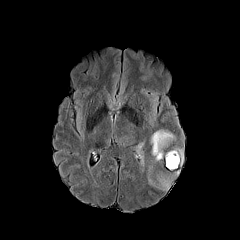
FLAIR MRI.
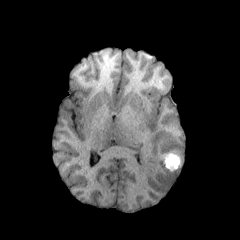
T1-weighted MR of the same slice.
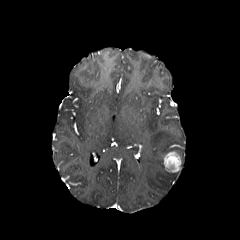
Post-contrast T1-weighted MR of the same slice.
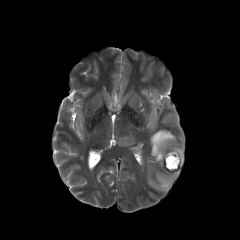
T2-weighted MR image of the same slice.
240x240
enhancing_tumor:
  - left=163, top=150, right=181, bottom=172
edema:
  - left=158, top=178, right=169, bottom=189
  - left=149, top=132, right=175, bottom=161